Image size 41x47, Field of view 41 mm wide, 1.00 mm slice spacing, MRI slice, Medial temporal lobe, Slice 33 of 42 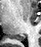

{"posterior_hippocampus": ["<bbox>15, 35, 25, 40</bbox>"]}